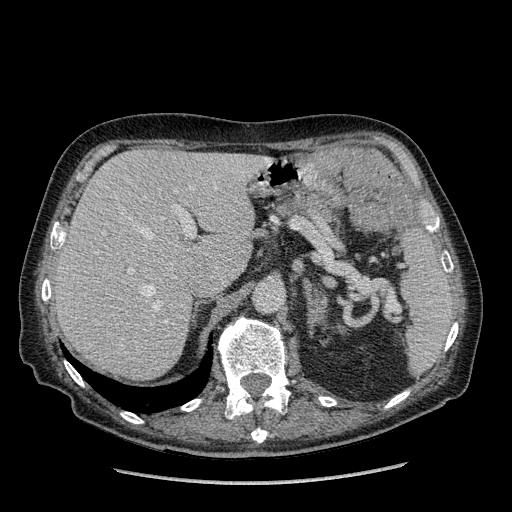

Computed tomography

The liver lies within 56,150,259,379.